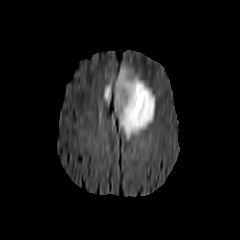
FLAIR MR.
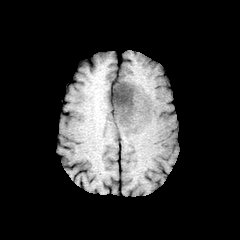
Same slice, T1-weighted magnetic resonance.
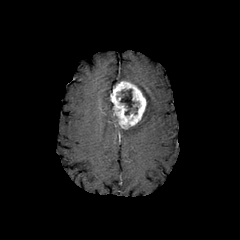
Same slice, post-contrast T1-weighted MR.
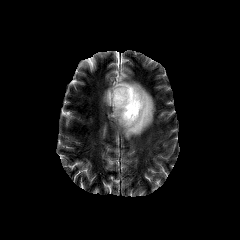
Same slice, T2-weighted MR.
Brain
<segmentation>
  <enhancing_tumor>109:80:146:129</enhancing_tumor>
  <non-enhancing_tumor_core>120:89:139:115</non-enhancing_tumor_core>
  <edema>116:66:155:139, 103:84:110:104</edema>
</segmentation>